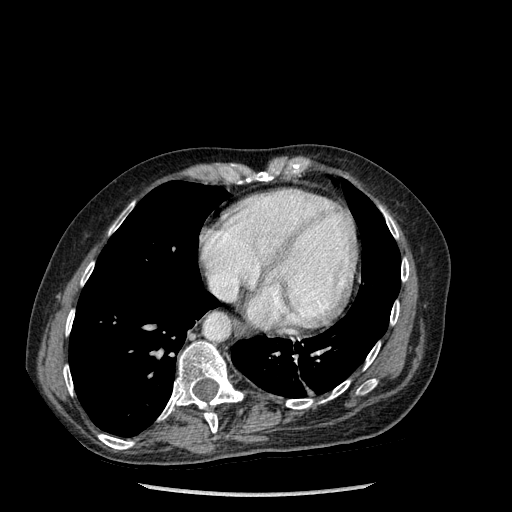

Chest, CT, 512x512 px
• bone: bbox=[390, 300, 399, 325]; bbox=[65, 309, 74, 335]; bbox=[158, 341, 243, 433]; bbox=[382, 209, 398, 238]; bbox=[80, 261, 94, 285]; bbox=[356, 379, 377, 394]; bbox=[286, 399, 315, 409]; bbox=[320, 380, 350, 402]; bbox=[401, 257, 409, 281]; bbox=[363, 342, 380, 370]; bbox=[63, 365, 73, 395]; bbox=[109, 201, 134, 234]; bbox=[239, 171, 273, 183]; bbox=[98, 434, 134, 449]
• lung: bbox=[69, 181, 228, 436]; bbox=[231, 180, 400, 398]